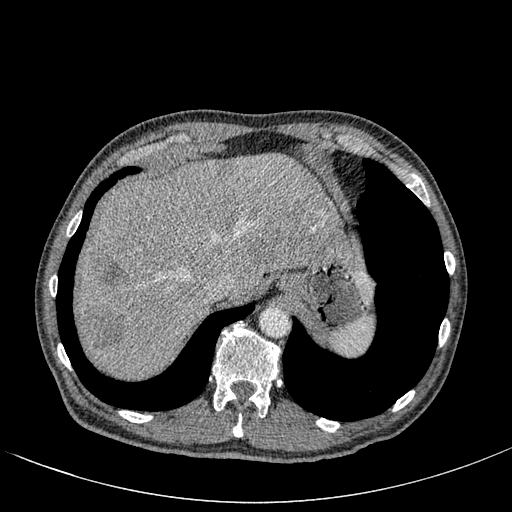
Image size 512x512, CT image
<segmentation>
  <focal_liver_lesion>rect(215, 165, 226, 177); rect(287, 200, 306, 222); rect(82, 305, 126, 348); rect(97, 258, 125, 288); rect(251, 243, 274, 263)</focal_liver_lesion>
  <liver>rect(77, 152, 352, 378)</liver>
</segmentation>